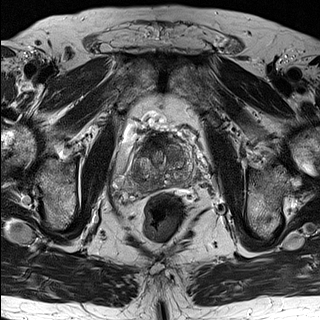
T2-weighted MR.
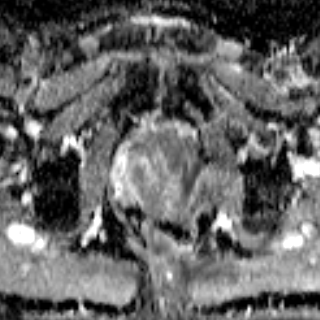
ADC MRI.
320x320 px
Prostate transition zone = (131, 140, 196, 191).